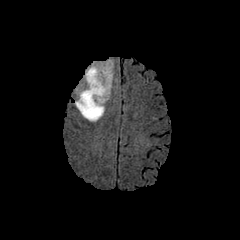
FLAIR MR image.
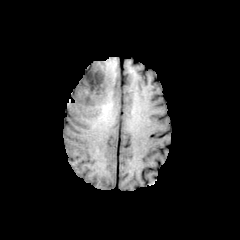
T1-weighted magnetic resonance.
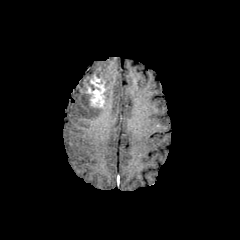
Post-contrast T1-weighted MRI of the same slice.
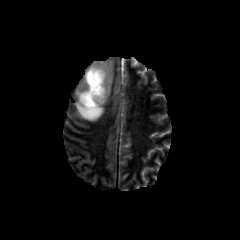
T2-weighted MR of the same slice.
Edema: {"x1": 84, "y1": 63, "x2": 112, "y2": 103}, {"x1": 75, "y1": 90, "x2": 105, "y2": 121}.
Enhancing tumor: {"x1": 80, "y1": 69, "x2": 105, "y2": 107}.